FLAIR MR.
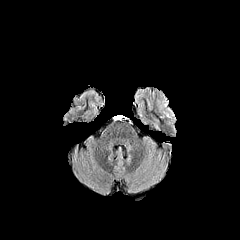
T1-weighted MRI.
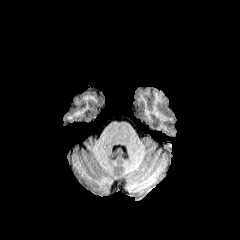
Post-contrast T1-weighted magnetic resonance.
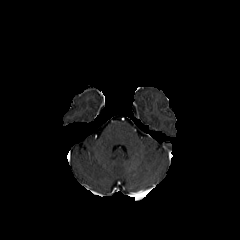
T2-weighted MR image.
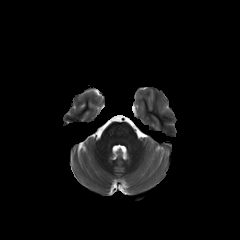
Head
The edema is at 156 91 174 123.